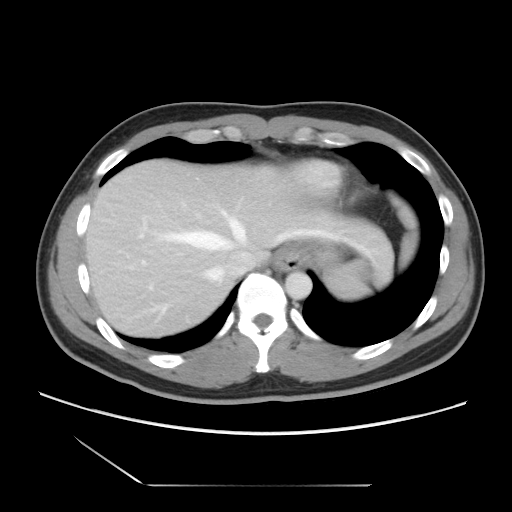
CT image
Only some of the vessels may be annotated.
5 hepatic vessel regions are bounded by (left=140, top=235, right=142, bottom=236), (left=166, top=218, right=246, bottom=249), (left=238, top=253, right=249, bottom=260), (left=222, top=211, right=226, bottom=215), (left=207, top=269, right=222, bottom=279).